Slice index 87
FLAIR magnetic resonance.
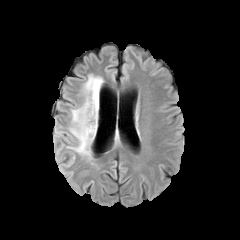
T1-weighted MRI.
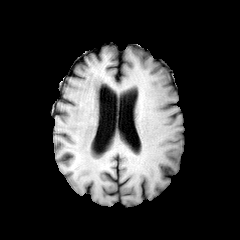
Post-contrast T1-weighted magnetic resonance.
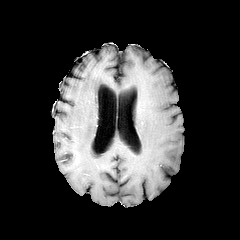
T2-weighted MRI.
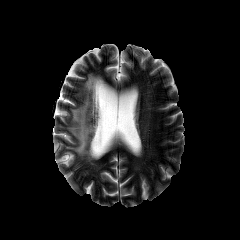
Findings:
- edema: l=66, t=73, r=104, b=159